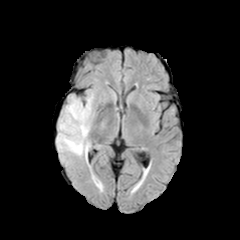
FLAIR MR image.
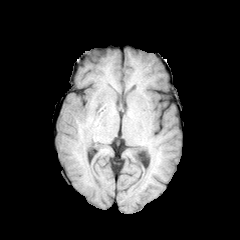
Same slice, T1-weighted MR.
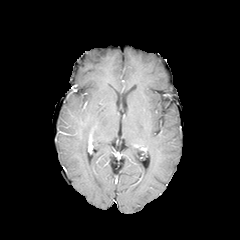
Post-contrast T1-weighted MR.
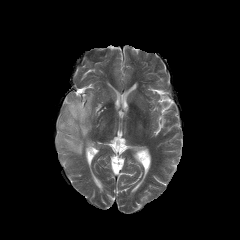
Same slice, T2-weighted magnetic resonance.
240x240 px
The edema is located at [56, 90, 95, 166].